CT slice 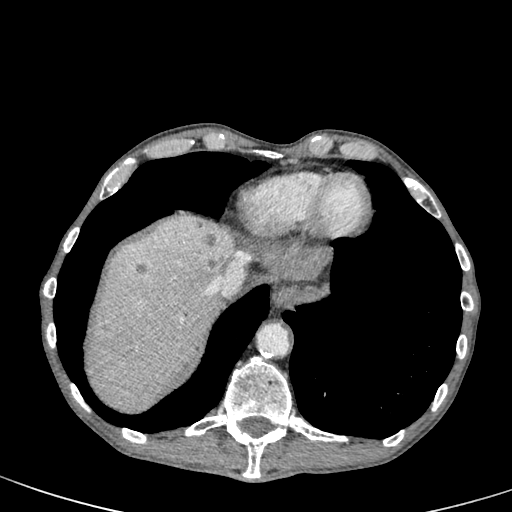 Liver — (left=258, top=259, right=304, bottom=280), (left=85, top=217, right=234, bottom=413).
Hepatic lesion — (left=222, top=250, right=231, bottom=261), (left=258, top=247, right=328, bottom=279), (left=197, top=222, right=216, bottom=244).